Slice 17 of 33; MRI slice 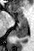
The posterior hippocampus is bounded by [12, 20, 28, 37]. The anterior hippocampus is located at [18, 13, 26, 19].